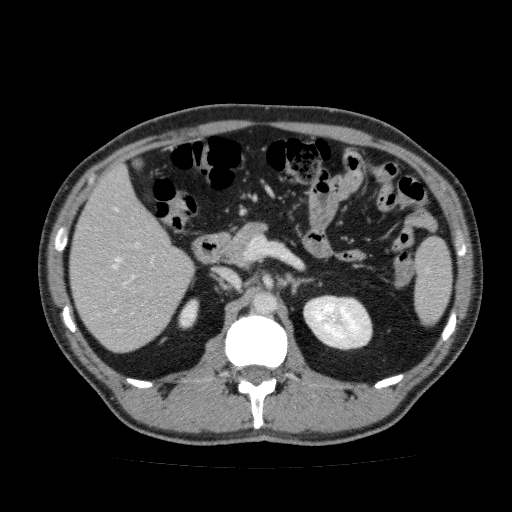 Image size 512x512 | CT | Abdomen
2 kidney regions are located at x1=180, y1=301, x2=196, y2=326; x1=304, y1=296, x2=371, y2=348. The liver is bounded by x1=68, y1=163, x2=192, y2=353.